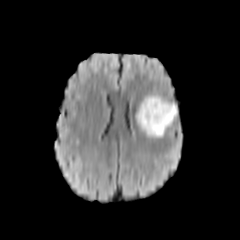
FLAIR magnetic resonance.
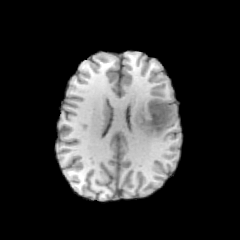
T1-weighted MR image.
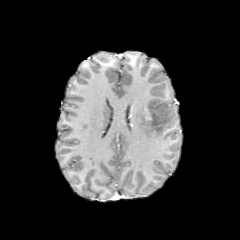
Same slice, post-contrast T1-weighted MRI.
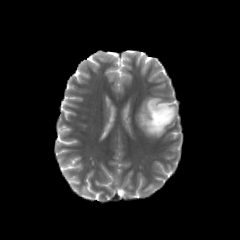
T2-weighted MR.
non-enhancing_tumor_core:
  - 143 96 175 132
edema:
  - 135 96 174 138